FLAIR MRI.
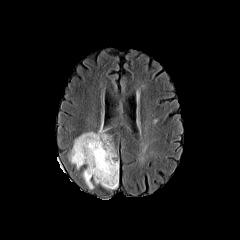
T1-weighted MRI.
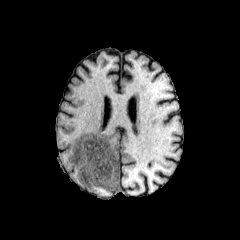
Post-contrast T1-weighted magnetic resonance.
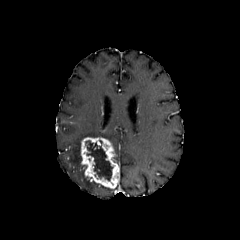
T2-weighted MR image.
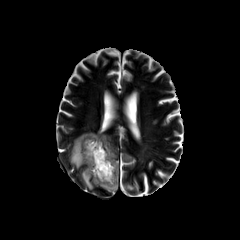
Annotated regions:
• non-enhancing tumor core: x1=85, y1=140, x2=113, y2=181
• enhancing tumor: x1=80, y1=137, x2=119, y2=188
• edema: x1=70, y1=131, x2=110, y2=169; x1=82, y1=173, x2=93, y2=189